FLAIR MR image.
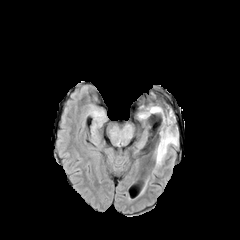
T1-weighted MRI.
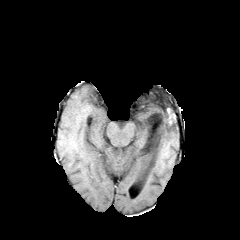
Post-contrast T1-weighted magnetic resonance.
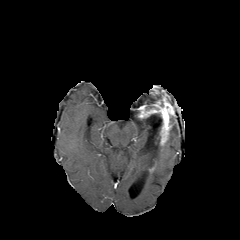
T2-weighted MRI.
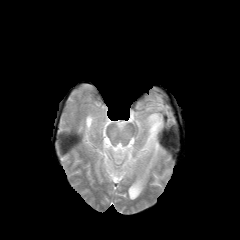
Image size 240x240 | Head
Annotated regions:
* edema: (x1=154, y1=131, x2=177, y2=166), (x1=115, y1=129, x2=131, y2=143)
* enhancing tumor: (x1=139, y1=104, x2=169, y2=143)
* non-enhancing tumor core: (x1=152, y1=113, x2=164, y2=145)